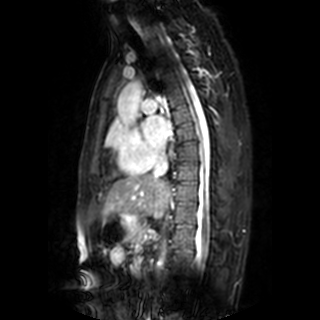
MR.

Left atrium = bbox(143, 115, 171, 148).